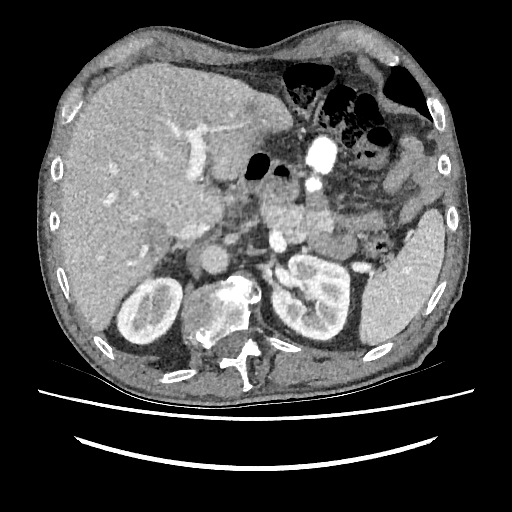 CT scan slice. kidney:
  - [x1=273, y1=255, x2=349, y2=339]
  - [x1=118, y1=278, x2=182, y2=343]
liver:
  - [x1=60, y1=64, x2=292, y2=329]
focal_liver_lesion:
  - [x1=245, y1=104, x2=254, y2=114]
  - [x1=140, y1=219, x2=164, y2=255]
  - [x1=247, y1=119, x2=272, y2=145]